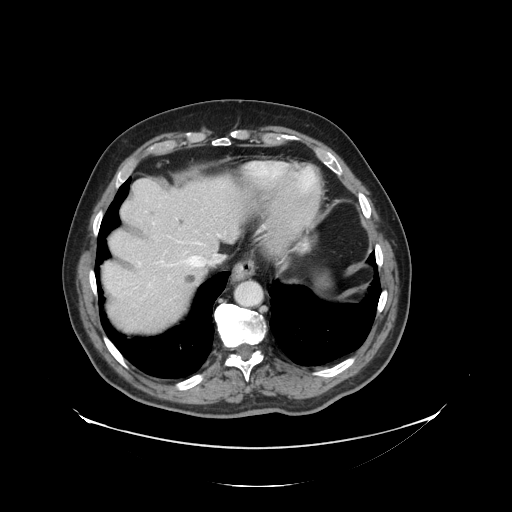
CT slice
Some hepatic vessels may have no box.
{"liver_tumor": ["185:275:194:282"], "hepatic_vessel": ["139:263:140:265", "149:284:151:287", "153:223:154:224", "159:261:162:262", "213:254:216:258", "198:243:202:244", "218:234:219:236", "199:262:205:267", "194:273:198:280", "185:256:198:262"]}